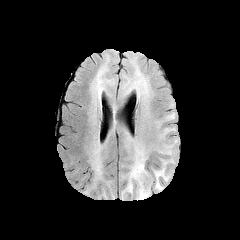
FLAIR MRI.
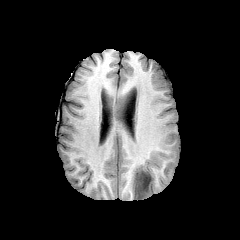
T1-weighted MR.
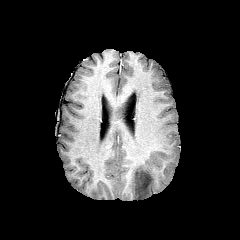
Same slice, post-contrast T1-weighted magnetic resonance.
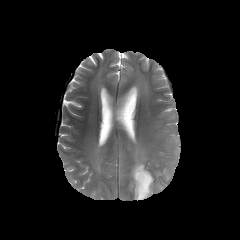
T2-weighted MR image of the same slice.
Head
The non-enhancing tumor core is located at [x1=134, y1=169, x2=151, y2=196]. 3 edema regions appear at [x1=127, y1=147, x2=151, y2=198], [x1=154, y1=168, x2=169, y2=189], [x1=90, y1=148, x2=101, y2=174].